CT image. Abdomen. 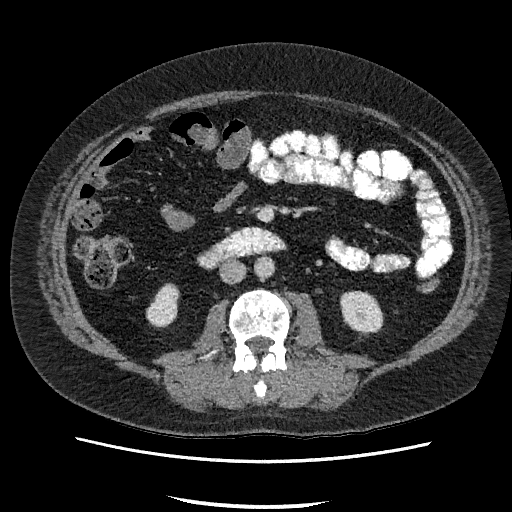

2 kidney regions are located at region(148, 287, 176, 325); region(341, 292, 381, 330).